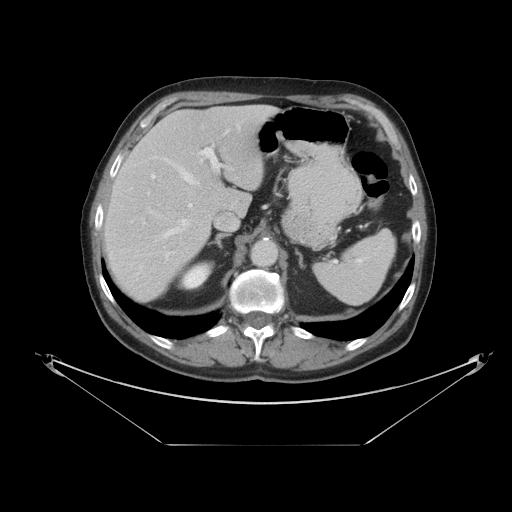 CT scan slice
{"spleen": ["<box>314,230,395,304</box>"]}